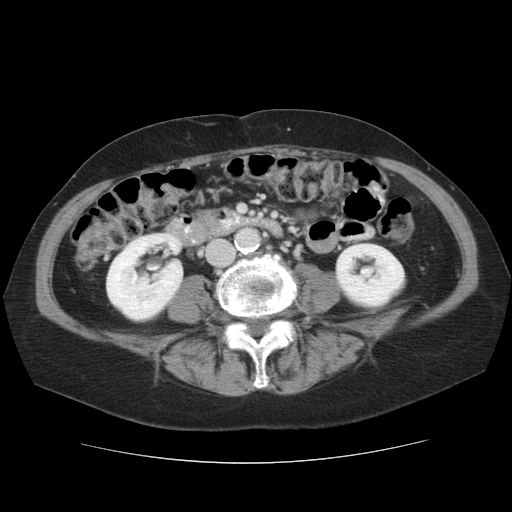
CT

{"bone": ["x1=376, y1=317, x2=393, y2=328", "x1=214, y1=253, x2=298, y2=387"], "kidney": ["x1=336, y1=244, x2=403, y2=305", "x1=107, y1=233, x2=184, y2=319"]}